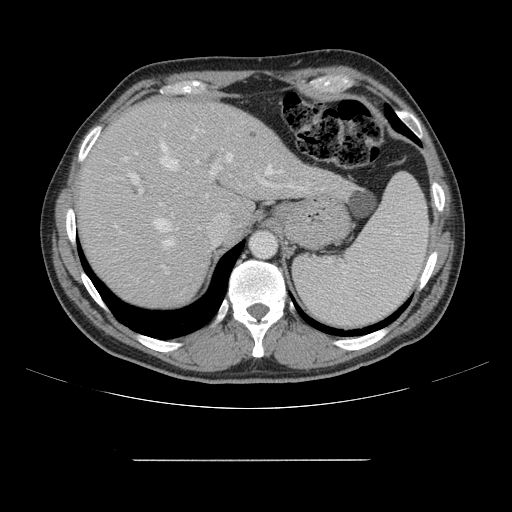 CT. 512x512. Liver.
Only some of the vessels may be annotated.
Largest 15 of 17 hepatic vessel regions: (162,266,168,273), (163,240,173,247), (128,173,138,184), (307,182,308,185), (139,189,143,192), (226,153,231,160), (288,185,304,190), (196,160,199,162), (192,136,194,138), (153,219,168,231), (206,194,208,197), (279,171,283,172), (255,174,273,185), (209,166,221,174), (266,165,273,174).